MRI, Cardiac, Slice 46/110
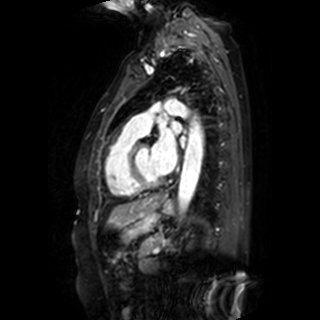 Left atrium at 152, 130, 176, 172; 179, 136, 185, 147; 172, 121, 181, 132.